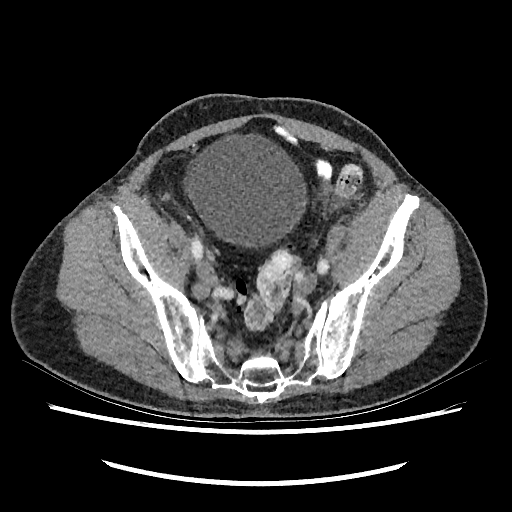

Computed tomography; Pelvis
- urinary bladder: [x1=186, y1=133, x2=307, y2=248]